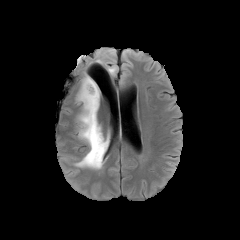
FLAIR MR.
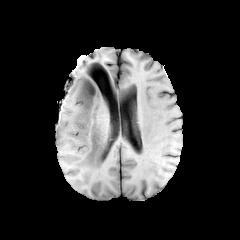
Same slice, T1-weighted MRI.
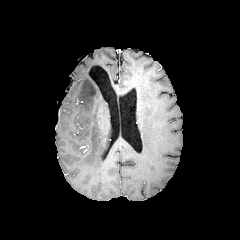
Post-contrast T1-weighted MRI of the same slice.
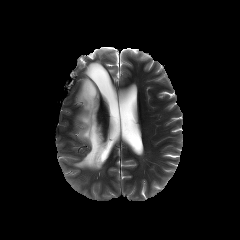
T2-weighted MR.
Image size 240x240
non-enhancing tumor core: bbox=[85, 82, 93, 95] | edema: bbox=[74, 76, 109, 169]; bbox=[103, 50, 115, 58]; bbox=[105, 64, 116, 75]